FLAIR MRI.
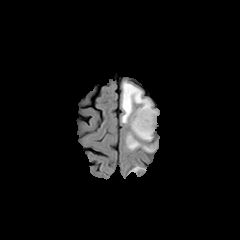
T1-weighted magnetic resonance.
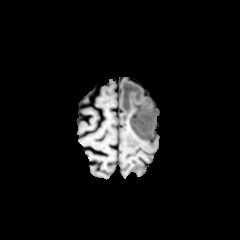
Post-contrast T1-weighted magnetic resonance.
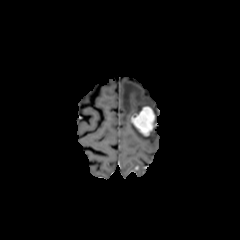
T2-weighted MRI.
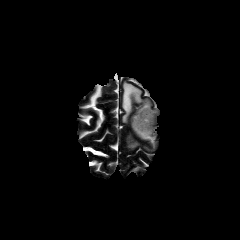
240x240
The enhancing tumor appears at [x1=130, y1=106, x2=156, y2=136]. 3 edema regions appear at [x1=131, y1=124, x2=152, y2=140], [x1=121, y1=81, x2=151, y2=123], [x1=126, y1=135, x2=139, y2=149].